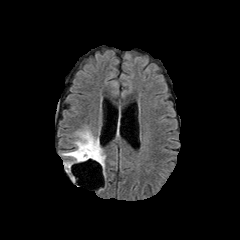
FLAIR MRI.
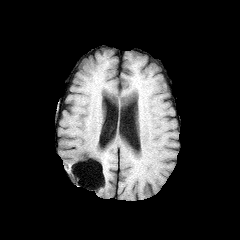
Same slice, T1-weighted magnetic resonance.
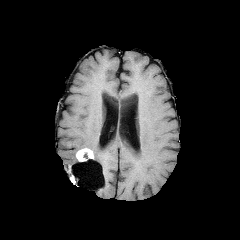
Post-contrast T1-weighted MR image.
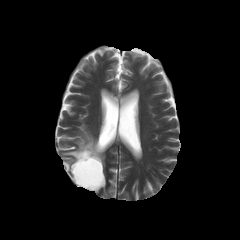
T2-weighted MR image of the same slice.
Brain | Image size 240x240
2 edema regions are bounded by 61:126:99:173, 98:146:105:175. The enhancing tumor is located at 76:148:94:161. The non-enhancing tumor core is bounded by 76:144:103:166.